FLAIR magnetic resonance.
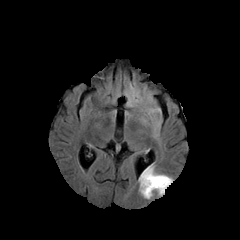
T1-weighted MR image.
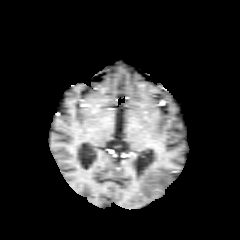
Post-contrast T1-weighted MRI.
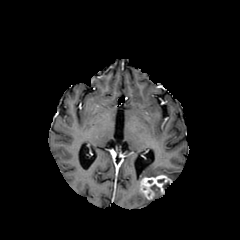
T2-weighted MRI.
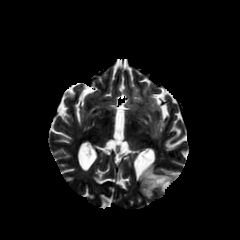
Image size 240x240
Annotated regions:
* edema: x1=137, y1=162, x2=156, y2=199; x1=152, y1=187, x2=164, y2=196
* enhancing tumor: x1=140, y1=175, x2=171, y2=199